CT | 512x512
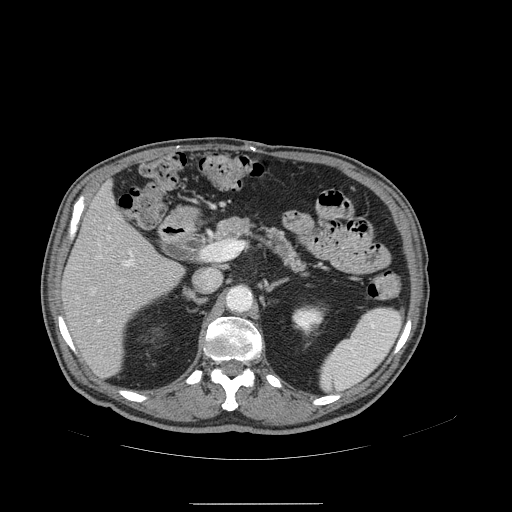
The pancreas appears at 212,213,316,282. The pancreatic tumor is at 220,216,248,234.